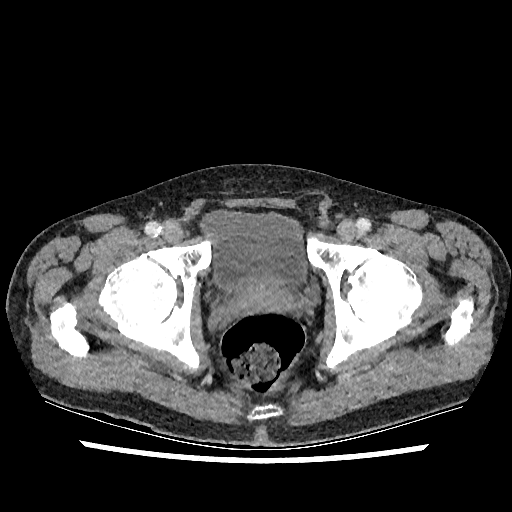

Pelvis | 512x512 | CT slice
Urinary bladder = <box>200,209,314,324</box>.